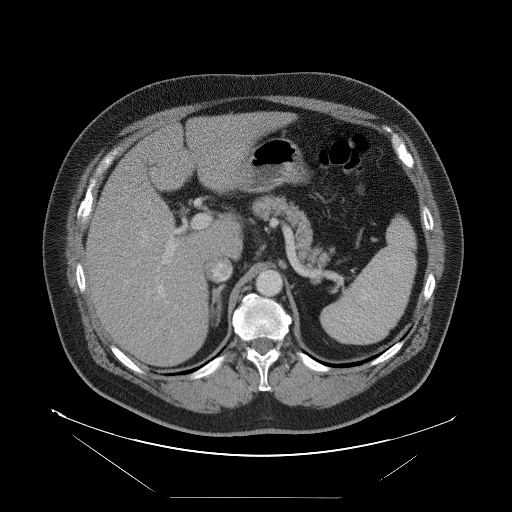
CT slice

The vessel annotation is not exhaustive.
11 hepatic vessel regions are bounded by {"x1": 118, "y1": 221, "x2": 120, "y2": 223}, {"x1": 162, "y1": 234, "x2": 176, "y2": 262}, {"x1": 157, "y1": 267, "x2": 159, "y2": 270}, {"x1": 174, "y1": 305, "x2": 177, "y2": 308}, {"x1": 156, "y1": 277, "x2": 158, "y2": 279}, {"x1": 165, "y1": 300, "x2": 168, "y2": 304}, {"x1": 124, "y1": 280, "x2": 127, "y2": 284}, {"x1": 135, "y1": 277, "x2": 136, "y2": 284}, {"x1": 147, "y1": 291, "x2": 149, "y2": 293}, {"x1": 140, "y1": 232, "x2": 146, "y2": 246}, {"x1": 158, "y1": 285, "x2": 165, "y2": 296}.